MRI slice. 320x320 px. Field of view 400x400 mm. Cardiac. 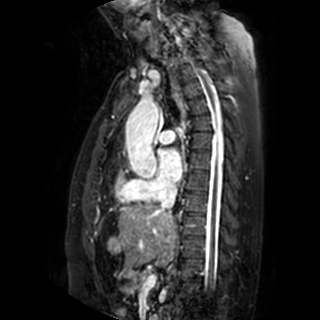 Segmented structures:
• left atrium: (left=159, top=149, right=182, bottom=182)